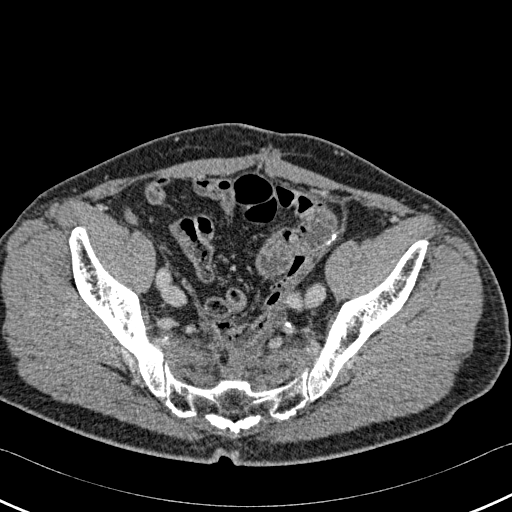 CT

<segmentation>
  <bone>box=[69, 227, 427, 433]</bone>
</segmentation>